MR image, Field of view 32 mm wide, 1.00 mm slice spacing, Hippocampus
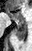

posterior hippocampus: bbox(15, 24, 27, 40) | anterior hippocampus: bbox(5, 8, 26, 23)